Slice index 129, CT image, Abdomen 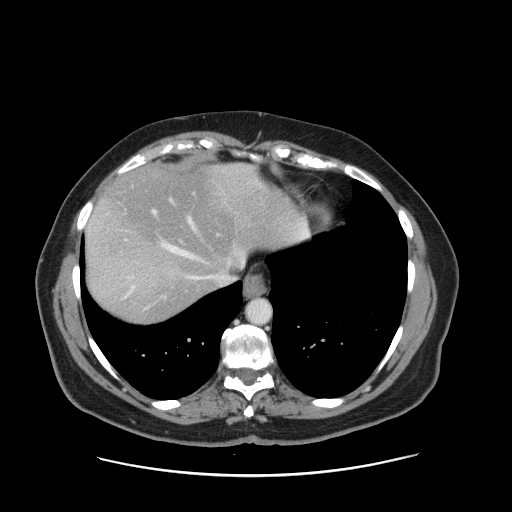
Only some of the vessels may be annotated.
Hepatic vessel: box(152, 210, 156, 212); box(170, 198, 172, 202); box(161, 296, 164, 298); box(194, 277, 197, 279).